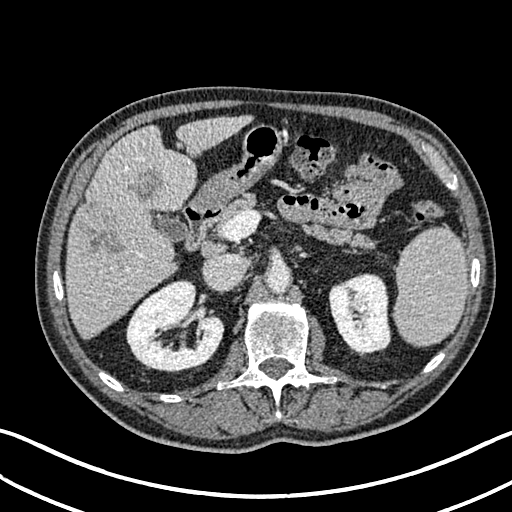 Liver, CT slice
Liver at bbox=[66, 116, 250, 336].
Focal liver lesion at bbox=[129, 170, 159, 197]; bbox=[84, 202, 127, 254].
Kidney at bbox=[330, 275, 389, 352]; bbox=[127, 281, 223, 370].